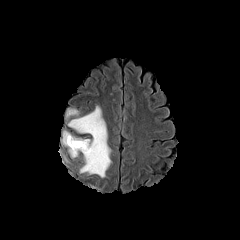
FLAIR MR image.
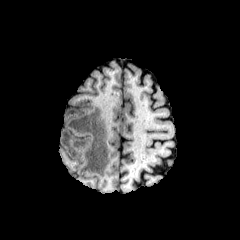
T1-weighted magnetic resonance.
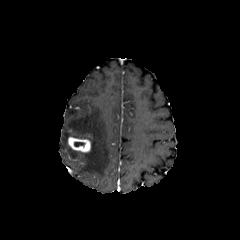
Post-contrast T1-weighted MRI.
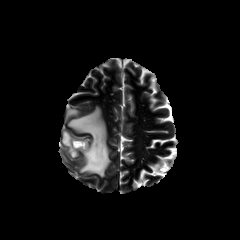
T2-weighted MRI.
Head
Edema — x1=65, y1=108, x2=78, y2=119; x1=61, y1=130, x2=69, y2=146; x1=68, y1=147, x2=77, y2=157; x1=67, y1=106, x2=112, y2=178.
Enhancing tumor — x1=68, y1=135, x2=91, y2=153.